Head | Image width 240 mm
FLAIR MR.
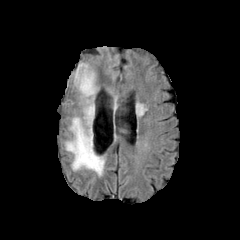
T1-weighted magnetic resonance.
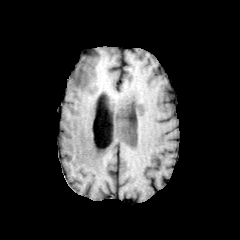
Post-contrast T1-weighted MRI.
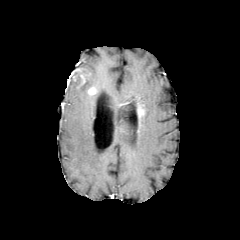
T2-weighted MR image.
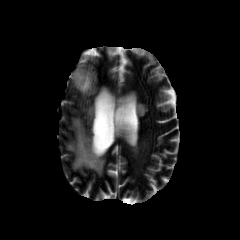
The non-enhancing tumor core is located at [x1=68, y1=69, x2=90, y2=86]. The edema is at [x1=65, y1=63, x2=105, y2=175].